CT. Slice index 23.

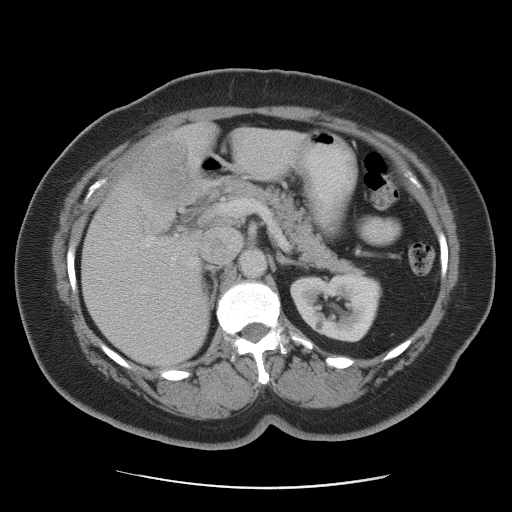
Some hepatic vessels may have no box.
The liver tumor appears at 135 141 190 205. 3 hepatic vessel regions appear at 220 201 240 211, 144 236 154 245, 176 234 177 236.